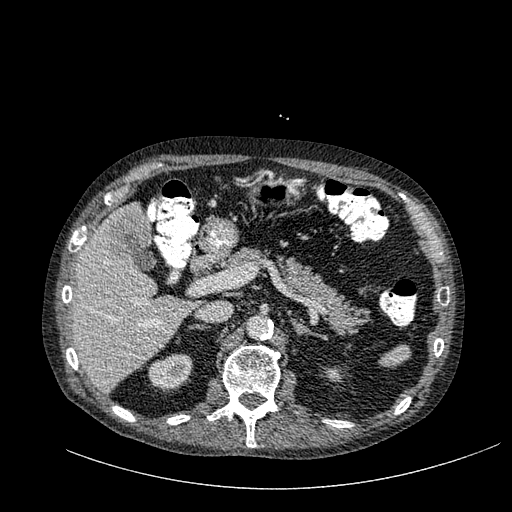

CT slice
hepatic lesion: x1=107, y1=211, x2=149, y2=263 | liver: x1=73, y1=202, x2=202, y2=390 | kidney: x1=148, y1=354, x2=192, y2=390; x1=325, y1=366, x2=343, y2=381